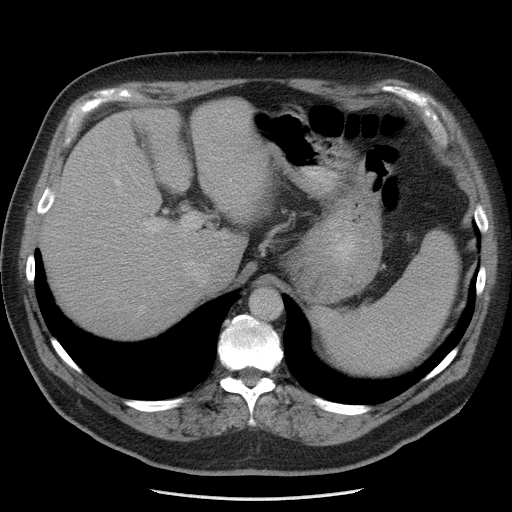 CT scan slice; 512x512 px
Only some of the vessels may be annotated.
15 hepatic vessel regions are located at bbox(145, 203, 147, 204); bbox(135, 230, 139, 230); bbox(202, 171, 209, 179); bbox(146, 248, 149, 249); bbox(182, 256, 208, 282); bbox(111, 175, 121, 195); bbox(137, 213, 140, 215); bbox(153, 242, 155, 244); bbox(178, 215, 201, 231); bbox(124, 194, 126, 195); bbox(148, 276, 151, 278); bbox(143, 294, 145, 296); bbox(143, 219, 163, 235); bbox(181, 233, 184, 236); bbox(139, 305, 144, 311).